Brain
FLAIR MRI.
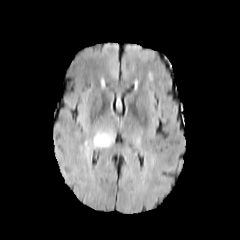
T1-weighted MR image.
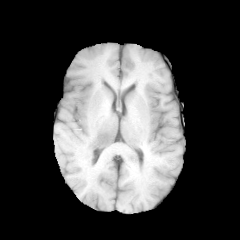
Post-contrast T1-weighted MR.
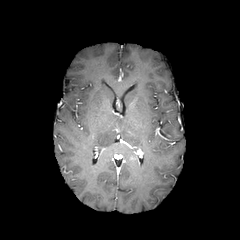
T2-weighted MR image.
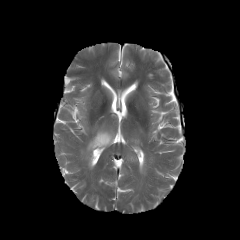
Segmented structures:
* enhancing tumor: 129:155:137:163
* edema: 86:131:113:152